MR image, Cardiac, Field of view 400x400 mm 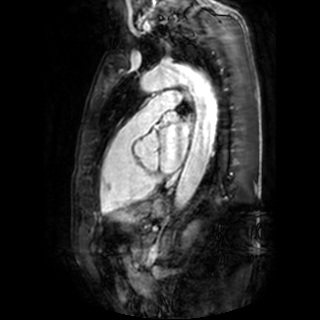 2 left atrium regions appear at (166, 112, 178, 121), (159, 122, 189, 172).